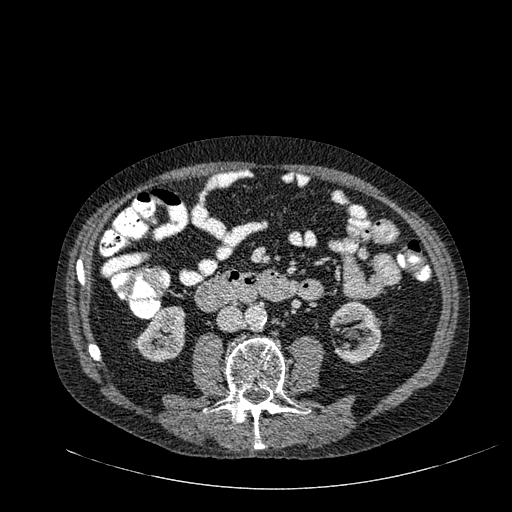
Image size 512x512. CT scan slice.
Kidney = l=133, t=306, r=185, b=361; l=329, t=301, r=382, b=363.